Computed tomography | Abdomen | Slice index 27 | Image size 512x512

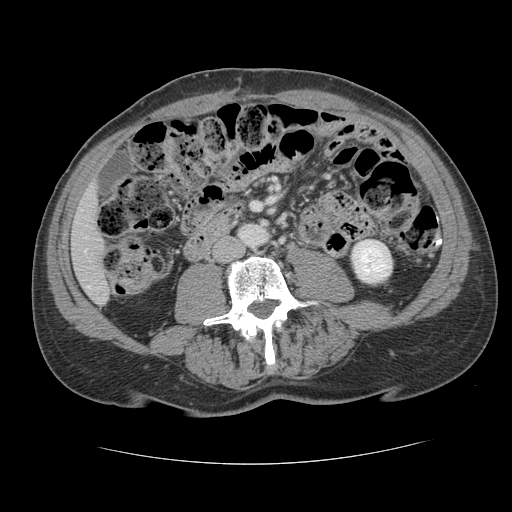
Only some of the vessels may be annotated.
2 hepatic vessel regions are located at 87, 286, 89, 287; 84, 249, 86, 251.